CT slice. Liver. Image size 512x512. Slice 67 of 151.
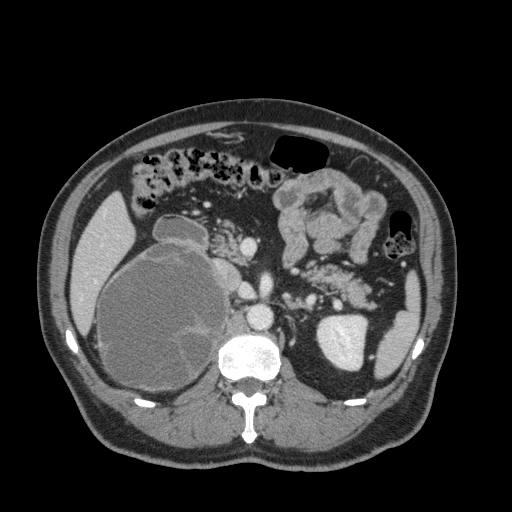 Liver: l=71, t=193, r=133, b=333.
Kidney: l=317, t=316, r=366, b=369.